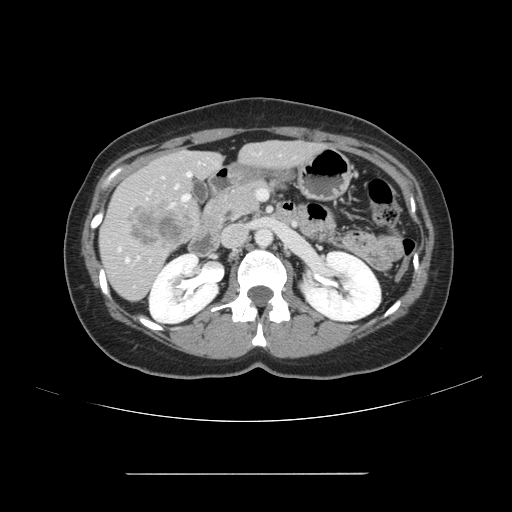
CT slice. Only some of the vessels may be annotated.
hepatic_vessel:
  - box=[182, 195, 188, 200]
  - box=[175, 185, 177, 188]
  - box=[126, 258, 128, 262]
  - box=[118, 247, 120, 250]
  - box=[171, 203, 173, 205]
  - box=[187, 172, 191, 175]
liver_tumor:
  - box=[129, 206, 194, 248]